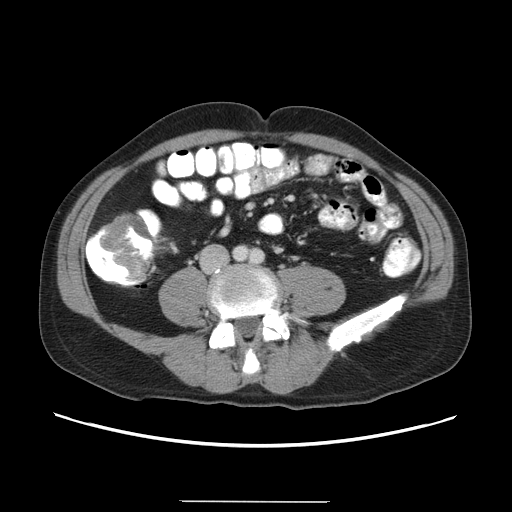

CT slice; 512x512

Segmented structures:
- colon tumor: bbox=[99, 213, 149, 281]